FLAIR MR image.
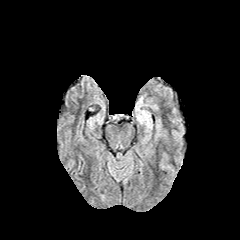
T1-weighted magnetic resonance.
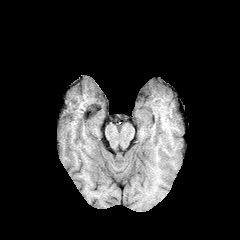
Post-contrast T1-weighted MRI.
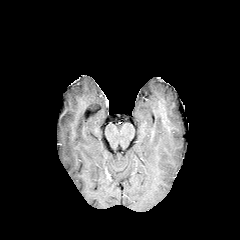
T2-weighted MRI.
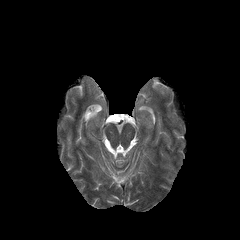
Head
Segmented structures:
• edema: (138,108,152,119)